Slice 66/155. Head.
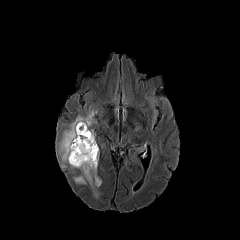
FLAIR MR image.
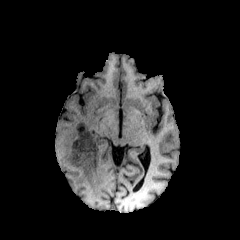
T1-weighted MR image of the same slice.
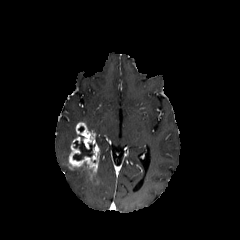
Post-contrast T1-weighted MR image of the same slice.
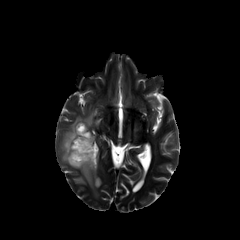
T2-weighted MR image of the same slice.
edema:
  - bbox(71, 166, 102, 190)
  - bbox(58, 104, 99, 168)
non-enhancing_tumor_core:
  - bbox(73, 141, 92, 160)
enhancing_tumor:
  - bbox(68, 121, 99, 183)